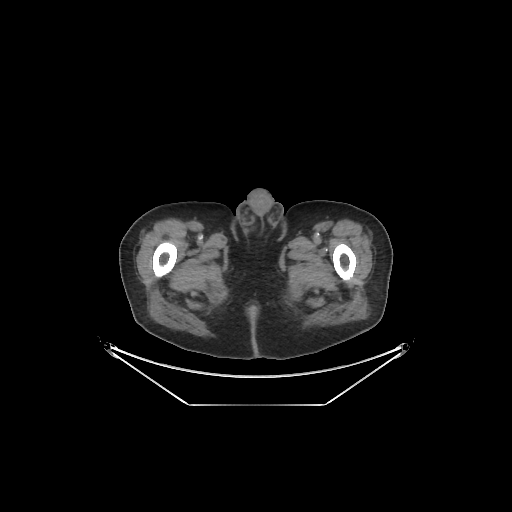

CT | 512x512
Segmented structures:
• bone: box(153, 242, 176, 276); box(333, 243, 356, 280)